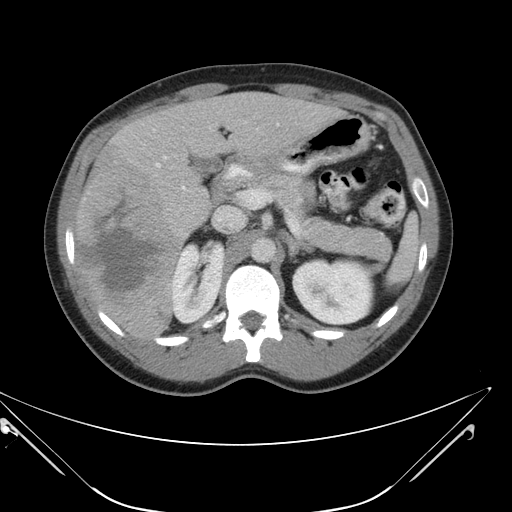

CT | Liver

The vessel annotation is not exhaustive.
- hepatic vessel: bbox=[156, 163, 159, 166]; bbox=[215, 207, 243, 228]; bbox=[182, 186, 184, 189]; bbox=[163, 156, 166, 159]; bbox=[277, 124, 278, 125]; bbox=[152, 129, 155, 131]
- liver tumor: bbox=[76, 145, 178, 335]